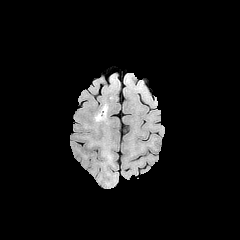
FLAIR MR.
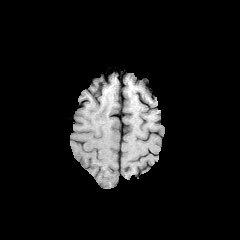
T1-weighted MRI of the same slice.
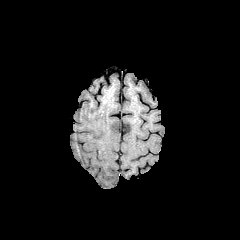
Post-contrast T1-weighted magnetic resonance.
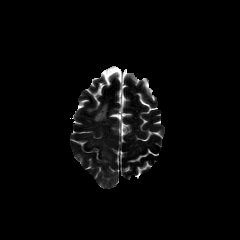
T2-weighted MR.
240x240 px; Head
edema:
  - 97, 106, 106, 119